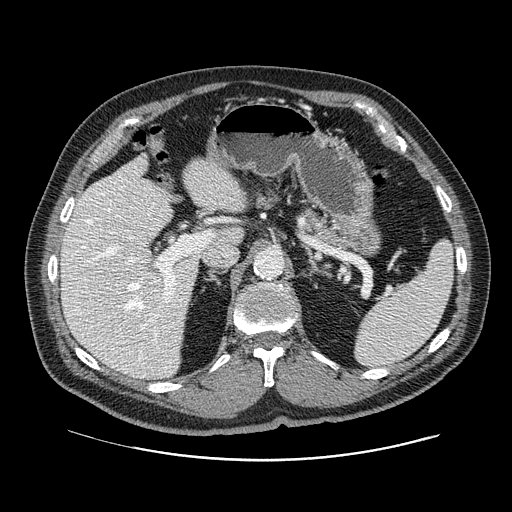 512x512 px. CT slice.
<segmentation>
  <pancreas>295:207:382:257, 251:188:281:209</pancreas>
</segmentation>